Slice index 43
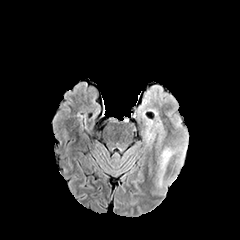
FLAIR MRI.
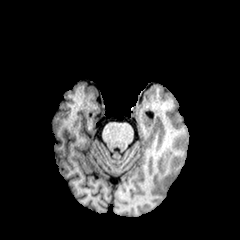
T1-weighted MR.
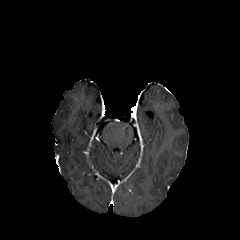
Same slice, post-contrast T1-weighted MR image.
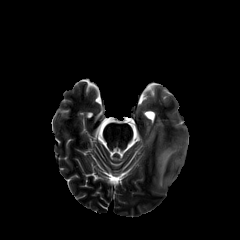
T2-weighted MR of the same slice.
Edema at box=[157, 148, 176, 172].